Magnetic resonance.

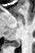

Annotated regions:
- posterior hippocampus: 8 41 20 47